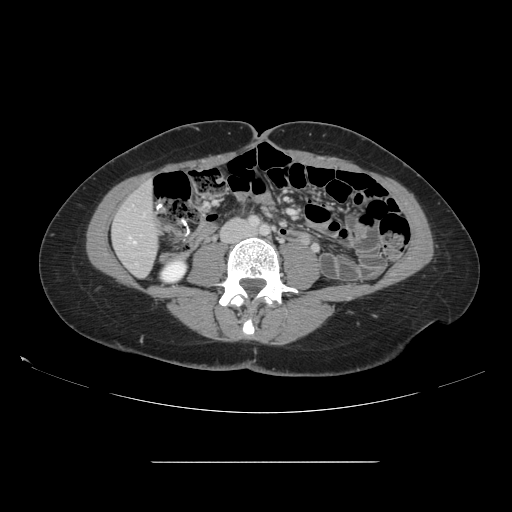
Liver; CT
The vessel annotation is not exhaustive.
{"hepatic_vessel": ["(x1=128, y1=237, x2=135, y2=243)", "(x1=143, y1=213, x2=145, y2=216)"]}